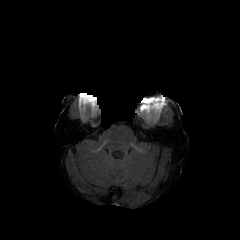
FLAIR MRI.
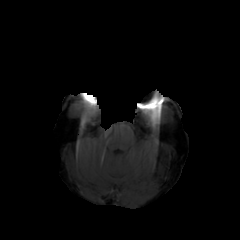
T1-weighted magnetic resonance.
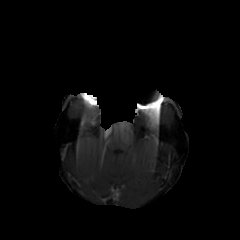
Post-contrast T1-weighted magnetic resonance.
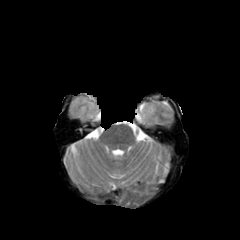
T2-weighted MRI.
Head
enhancing tumor: 140,100,165,117 | non-enhancing tumor core: 150,108,161,122; 154,96,165,105; 81,98,98,114; 137,102,147,117